Computed tomography; 512x512 px
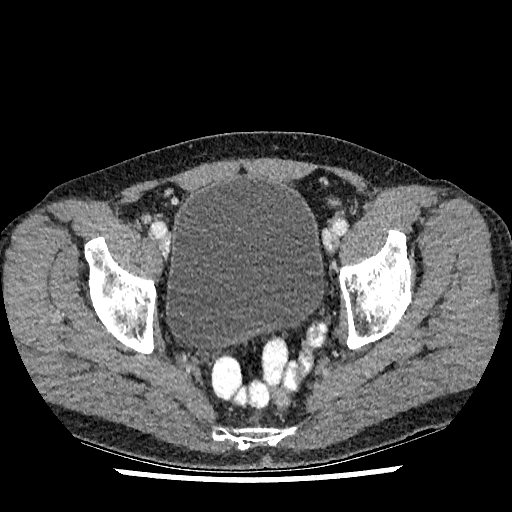 <segmentation>
  <urinary_bladder>(166,177,323,353)</urinary_bladder>
</segmentation>